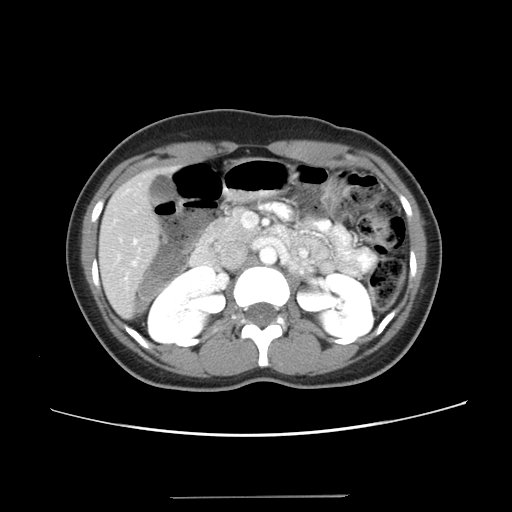 CT, Image size 512x512

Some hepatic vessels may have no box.
Hepatic vessel = 134,239,137,244; 133,261,136,265; 118,255,120,259.